Image size 512x512. CT slice. Field of view 700x700 mm. 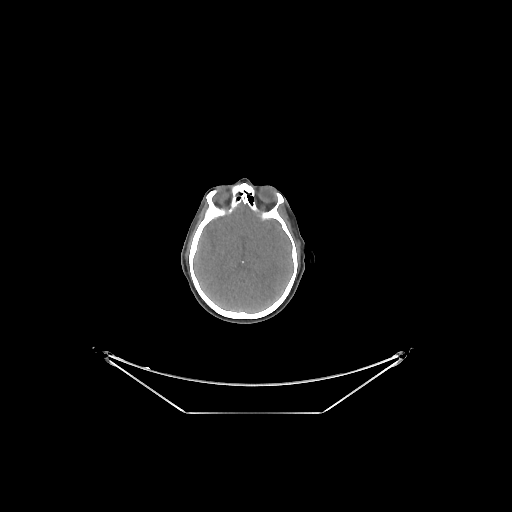
brain: box(193, 201, 293, 313)